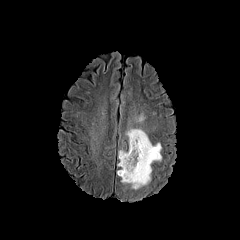
FLAIR MRI.
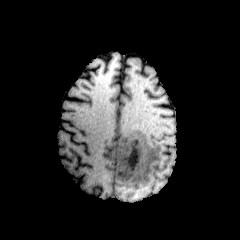
Same slice, T1-weighted magnetic resonance.
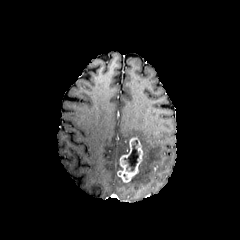
Post-contrast T1-weighted magnetic resonance of the same slice.
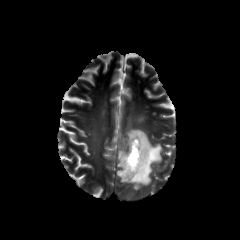
T2-weighted MR image.
non-enhancing_tumor_core:
  - [124, 140, 138, 171]
enhancing_tumor:
  - [117, 137, 143, 182]
edema:
  - [122, 128, 162, 192]
  - [128, 195, 142, 200]